Slice 110 of 148. CT image. Abdomen.
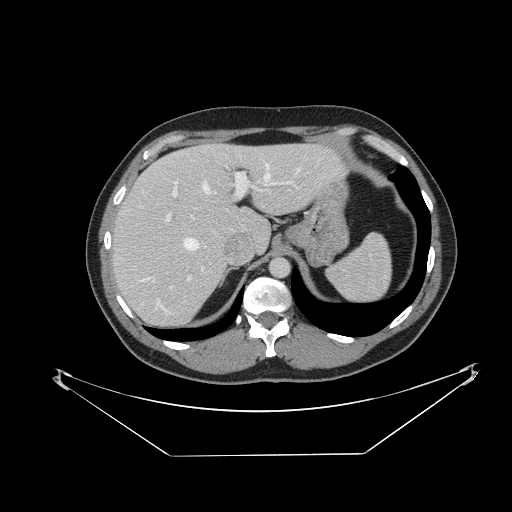
<segmentation>
  <spleen>left=329, top=234, right=391, bottom=302</spleen>
</segmentation>